CT image; Slice 113/147

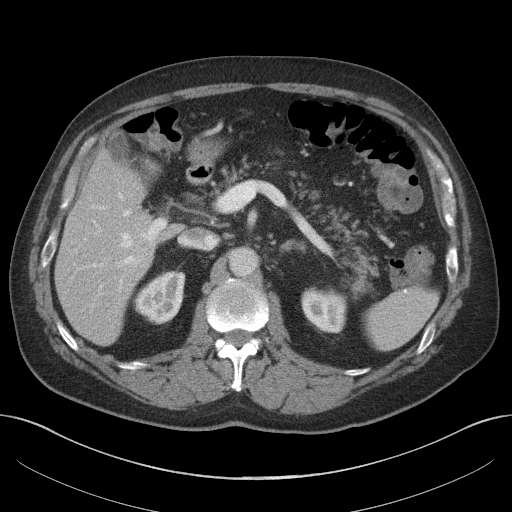

<segmentation>
  <liver>x1=55, y1=151, x2=156, y2=344</liver>
  <kidney>x1=303, y1=292, x2=343, y2=331; x1=136, y1=272, x2=183, y2=321</kidney>
</segmentation>